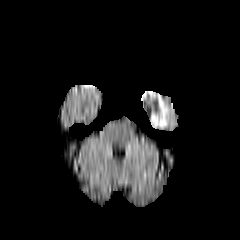
FLAIR MR.
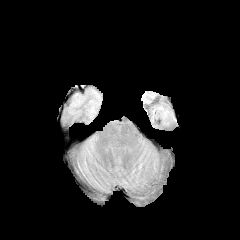
T1-weighted MRI.
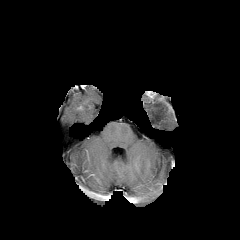
Post-contrast T1-weighted magnetic resonance of the same slice.
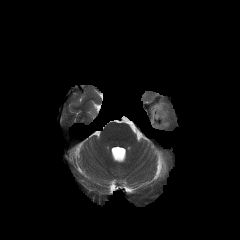
T2-weighted magnetic resonance of the same slice.
Brain. 240x240.
Edema = 150, 101, 168, 127.